Image width 240 mm
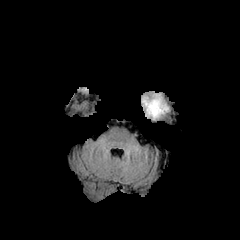
FLAIR magnetic resonance.
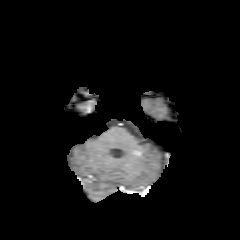
T1-weighted MR image of the same slice.
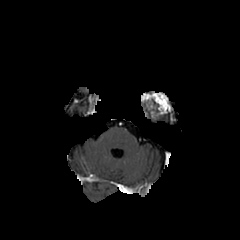
Post-contrast T1-weighted MR image of the same slice.
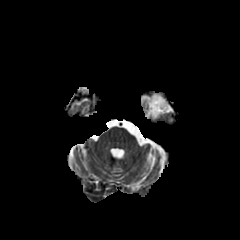
T2-weighted MRI.
Enhancing tumor = (142,93,170,116).
Non-enhancing tumor core = (146,100,159,116).